Slice 26/34; MRI slice; Medial temporal lobe 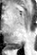
Posterior hippocampus: x1=10 y1=42 x2=21 y2=49.